FLAIR MRI.
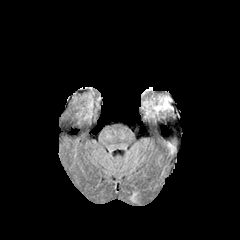
T1-weighted MR.
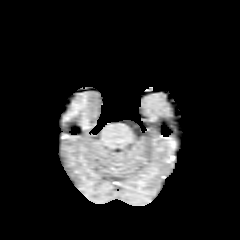
Post-contrast T1-weighted MR.
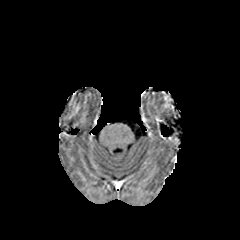
T2-weighted MR.
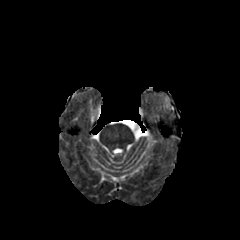
{
  "enhancing_tumor": [
    "box(161, 95, 173, 110)"
  ]
}